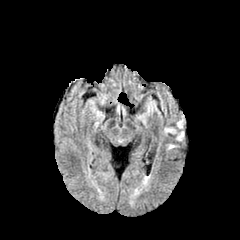
FLAIR MR image.
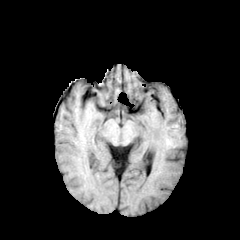
T1-weighted MRI of the same slice.
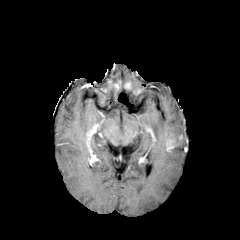
Same slice, post-contrast T1-weighted MR.
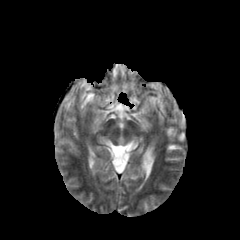
T2-weighted MR image of the same slice.
Brain
Edema — l=164, t=126, r=177, b=135; l=176, t=131, r=183, b=140.